MR image. Image width 38 mm. 38x53. Medial temporal lobe.
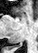
The posterior hippocampus is located at (x1=9, y1=45, x2=18, y2=48).